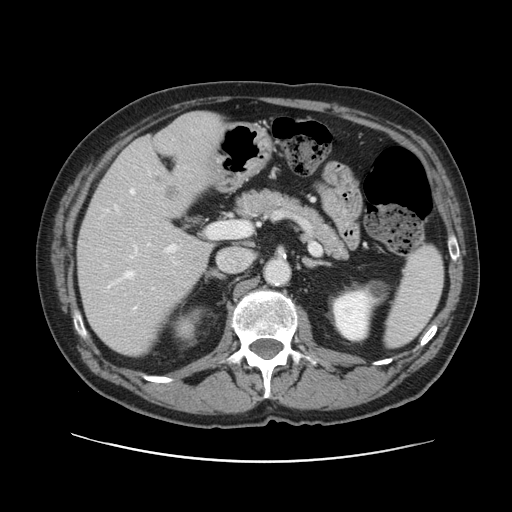
CT scan slice; 512x512
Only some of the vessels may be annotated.
• hepatic vessel: 130 189 133 193, 124 271 132 277, 133 307 135 308, 109 278 121 286, 115 205 117 209, 135 246 136 250, 165 245 175 251, 130 256 132 257